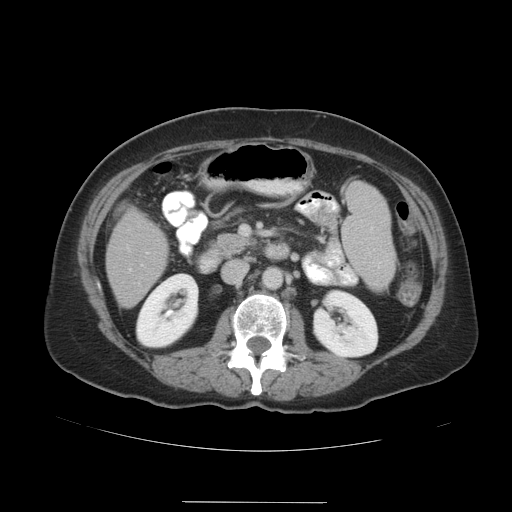

Liver. Image size 512x512. Computed tomography.

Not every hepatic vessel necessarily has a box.
{"hepatic_vessel": ["129 269 130 270"]}